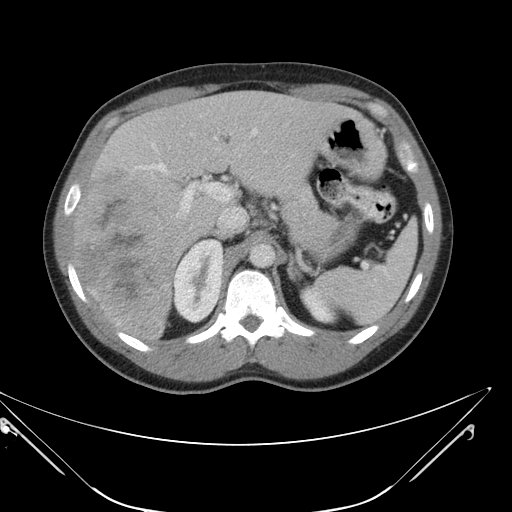 Computed tomography
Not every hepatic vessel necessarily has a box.
hepatic_vessel:
  - x1=135 y1=163 x2=165 y2=170
  - x1=219 y1=207 x2=243 y2=228
  - x1=183 y1=216 x2=184 y2=218
  - x1=151 y1=172 x2=152 y2=175
  - x1=190 y1=133 x2=193 y2=135
  - x1=251 y1=128 x2=256 y2=135
  - x1=176 y1=213 x2=179 y2=216
  - x1=216 y1=148 x2=219 y2=149
  - x1=180 y1=183 x2=231 y2=212
  - x1=151 y1=142 x2=155 y2=148
liver_tumor:
  - x1=74 y1=177 x2=175 y2=312